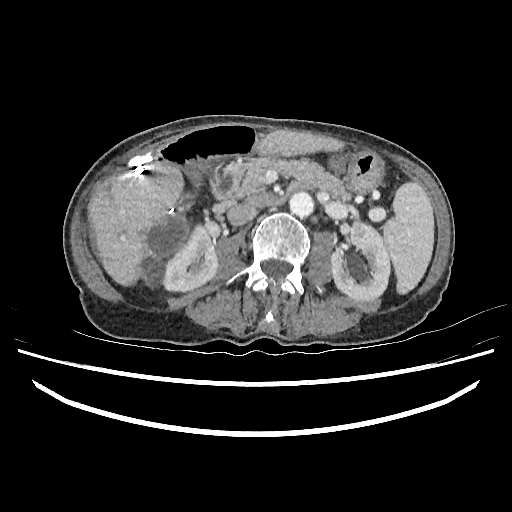

Computed tomography

Liver — <bbox>89, 165, 183, 285</bbox>, <bbox>257, 131, 343, 155</bbox>, <bbox>175, 225, 189, 251</bbox>.
Liver lesion — <bbox>142, 217, 187, 285</bbox>.
Kidney — <bbox>331, 222, 389, 300</bbox>, <bbox>164, 220, 219, 291</bbox>.